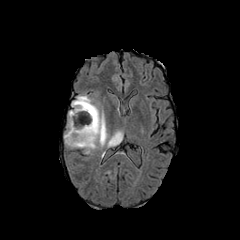
FLAIR magnetic resonance.
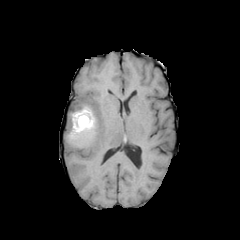
T1-weighted MRI.
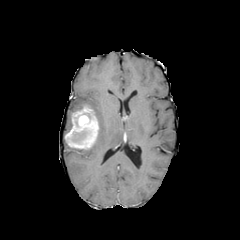
Post-contrast T1-weighted magnetic resonance of the same slice.
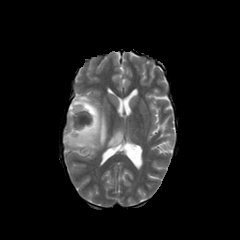
Same slice, T2-weighted MRI.
240x240 px.
Non-enhancing tumor core: (71,128,85,140), (73,104,87,112).
Edema: (69,95,123,154).
Enhancing tumor: (65,107,99,149).